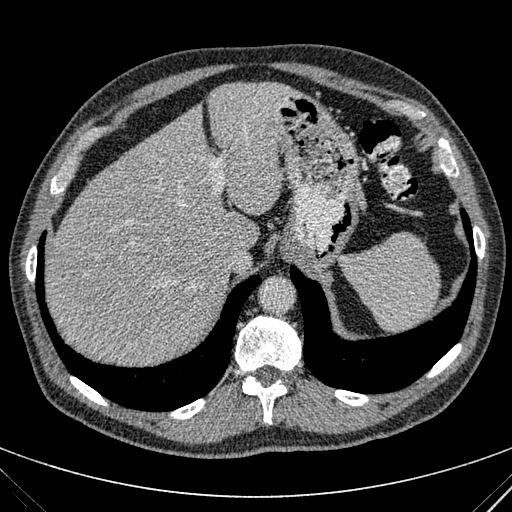 CT scan slice
Liver = 209 83 305 215, 354 180 364 211, 45 103 259 363.